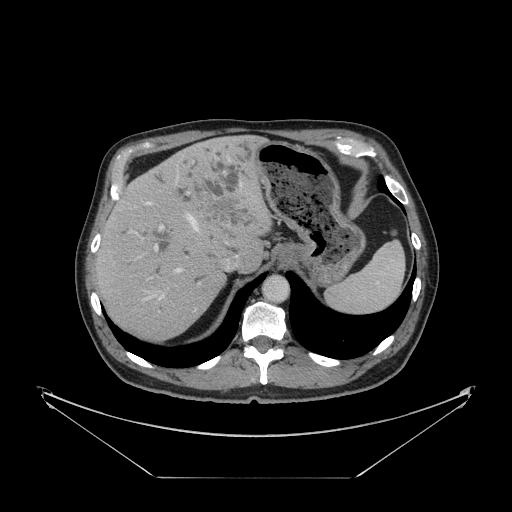

CT slice | Abdomen
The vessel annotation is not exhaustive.
{
  "liver_tumor": [
    "(204,195,242,232)"
  ],
  "hepatic_vessel": [
    "(176,269,180,271)",
    "(157,293,162,300)",
    "(187,215,197,229)",
    "(154,245,157,250)",
    "(145,202,150,204)",
    "(225,267,228,269)",
    "(176,178,177,182)",
    "(145,293,154,299)",
    "(239,181,241,186)",
    "(159,226,162,230)"
  ]
}